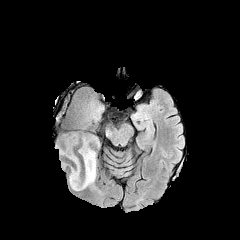
FLAIR MR image.
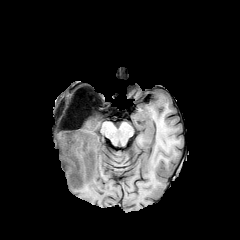
Same slice, T1-weighted MR.
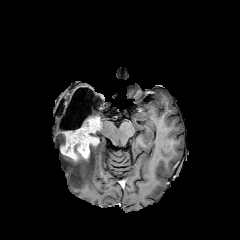
Post-contrast T1-weighted MRI.
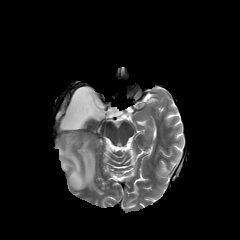
Same slice, T2-weighted MRI.
Image size 240x240
<segmentation>
  <enhancing_tumor>rect(85, 114, 99, 131); rect(60, 133, 78, 160); rect(78, 137, 98, 159)</enhancing_tumor>
  <edema>rect(60, 146, 96, 190)</edema>
  <non-enhancing_tumor_core>rect(74, 96, 101, 128); rect(65, 129, 96, 164)</non-enhancing_tumor_core>
</segmentation>